Abdomen. Field of view 487 mm wide, 3.75 mm slice spacing. Slice index 30. CT slice.

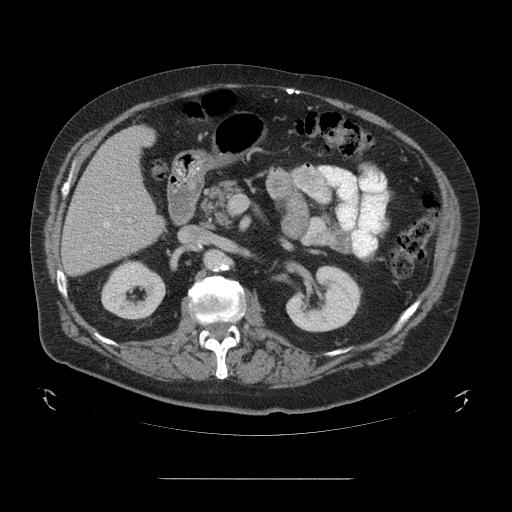

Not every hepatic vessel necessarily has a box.
Hepatic vessel = (left=103, top=219, right=111, bottom=228), (left=114, top=205, right=119, bottom=212), (left=118, top=227, right=133, bottom=233), (left=126, top=204, right=131, bottom=209), (left=127, top=218, right=130, bottom=222), (left=122, top=145, right=125, bottom=149), (left=87, top=244, right=90, bottom=249).